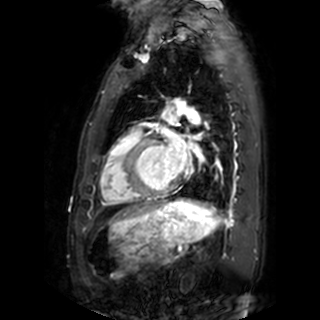
MR

The left atrium is bounded by <bbox>166, 131, 186, 171</bbox>.